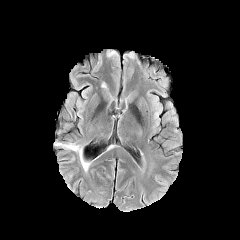
FLAIR MR image.
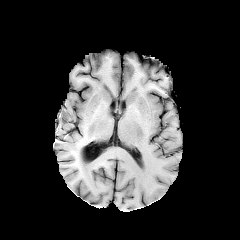
T1-weighted MRI.
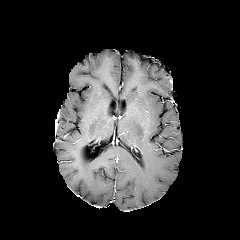
Same slice, post-contrast T1-weighted magnetic resonance.
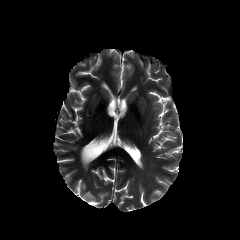
T2-weighted MR of the same slice.
240x240 px. Brain.
Edema — x1=54 y1=140 x2=90 y2=170.